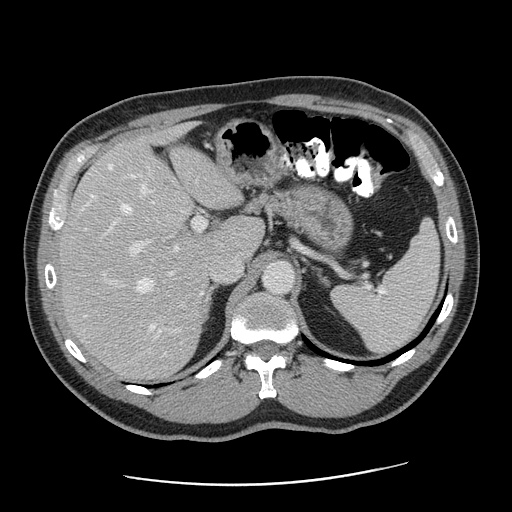
Computed tomography; 512x512 px
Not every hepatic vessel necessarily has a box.
Segmented structures:
• hepatic vessel: rect(109, 163, 112, 168); rect(131, 240, 149, 252); rect(192, 215, 206, 231); rect(138, 278, 152, 291); rect(203, 244, 247, 282); rect(165, 353, 166, 355); rect(142, 182, 147, 190); rect(109, 226, 112, 230); rect(175, 245, 178, 251); rect(171, 329, 179, 331); rect(92, 195, 94, 196); rect(122, 205, 130, 213); rect(171, 271, 174, 273); rect(150, 325, 164, 338)
• liver tumor: rect(161, 176, 175, 189)